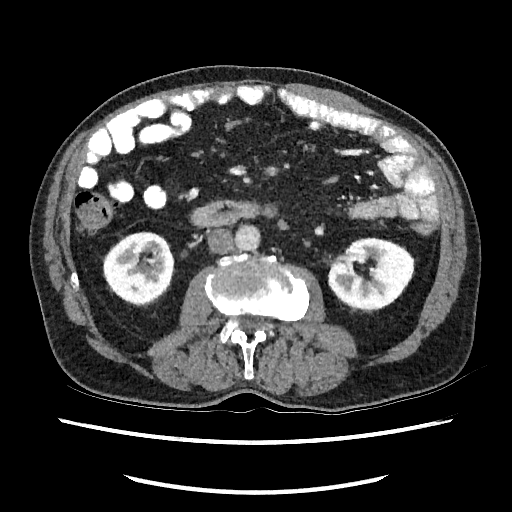

Computed tomography.
Kidney: bounding box bbox=[103, 232, 173, 305]; bbox=[328, 238, 413, 311].